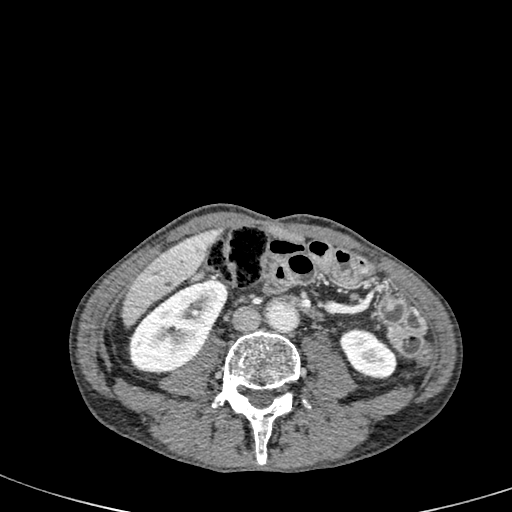

CT; Liver
Kidney — (x1=341, y1=330, x2=395, y2=377), (x1=130, y1=280, x2=227, y2=371).
Liver — (x1=123, y1=228, x2=222, y2=325).